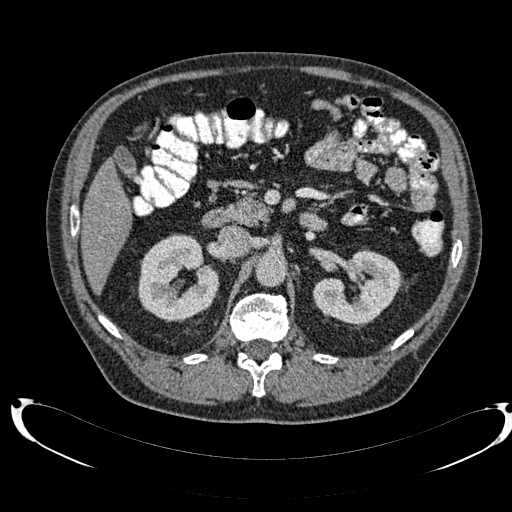

512x512, Computed tomography
Segmented structures:
• liver: bbox(82, 158, 131, 294); bbox(136, 125, 147, 130)
• kidney: bbox(313, 250, 401, 325); bbox(138, 234, 218, 321)